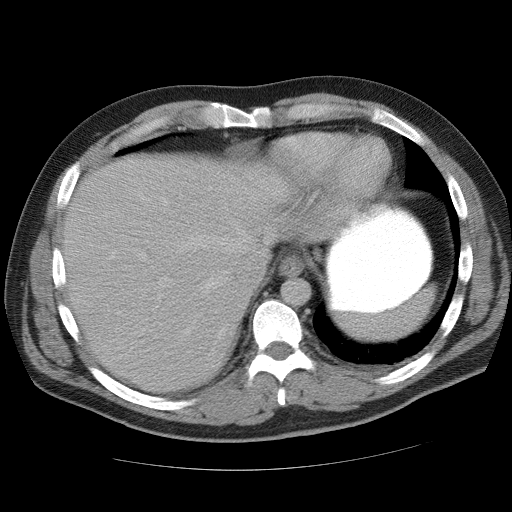

Image size 512x512, CT slice
Spleen: box(335, 288, 434, 342).